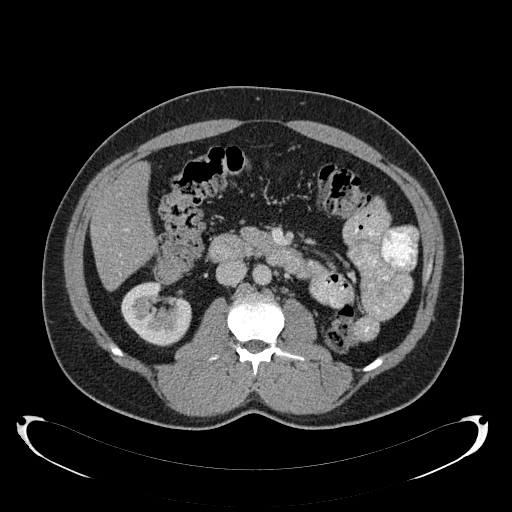 CT scan slice. The liver lies within [90, 162, 155, 289]. The kidney is at [122, 283, 190, 345].